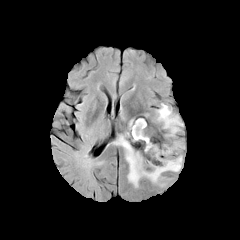
FLAIR MR.
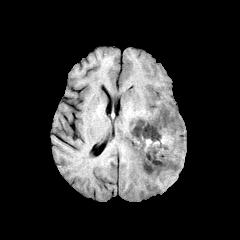
Same slice, T1-weighted magnetic resonance.
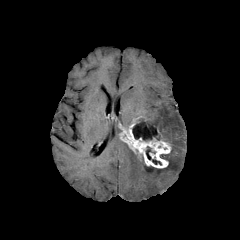
Post-contrast T1-weighted MRI.
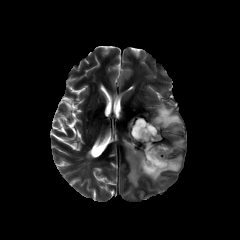
Same slice, T2-weighted MR image.
Brain
<segmentation>
  <edema>left=153, top=102, right=183, bottom=135; left=113, top=135, right=182, bottom=187; left=174, top=140, right=183, bottom=148</edema>
  <enhancing_tumor>left=121, top=120, right=171, bottom=167</enhancing_tumor>
  <non-enhancing_tumor_core>left=145, top=146, right=161, bottom=165; left=132, top=118, right=158, bottom=141; left=140, top=154, right=164, bottom=171</non-enhancing_tumor_core>
</segmentation>